CT scan slice, Abdomen

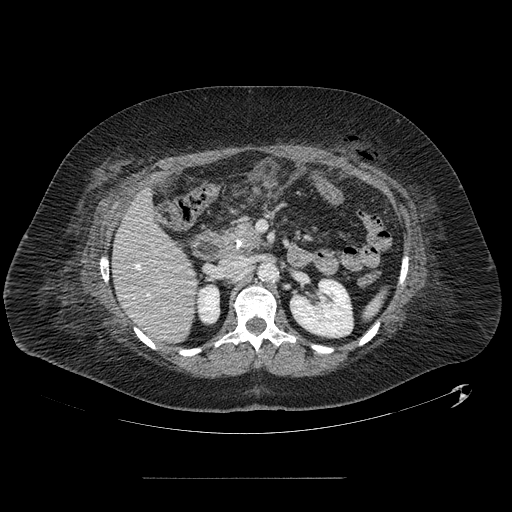 pancreatic_tumor:
  - (x1=238, y1=227, x2=257, y2=242)
pancreas:
  - (x1=223, y1=222, x2=260, y2=252)